512x512; Abdomen; Computed tomography; Field of view 372 mm wide, 2.50 mm slice spacing; Slice 28/71
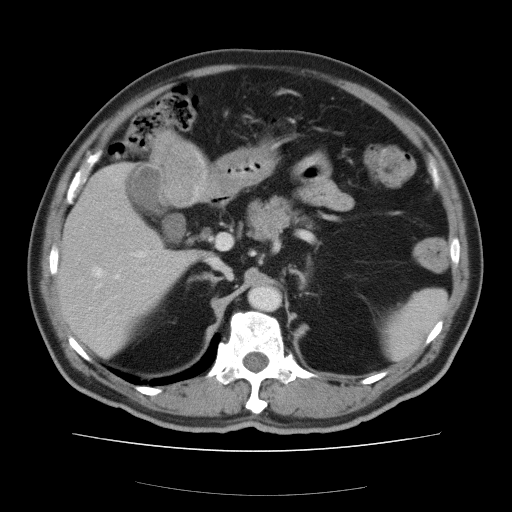 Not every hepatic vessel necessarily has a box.
Hepatic vessel: [137,252,141,254], [146,251,148,253], [92,267,101,275], [218,236,224,247], [114,274,117,277], [96,283,100,286].
Liver tumor: [157,138,202,202].